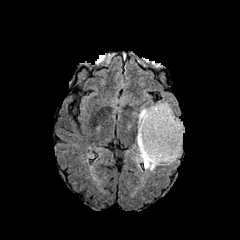
FLAIR MR image.
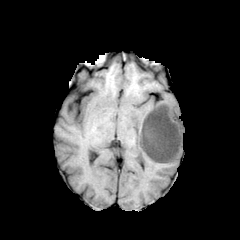
Same slice, T1-weighted MR.
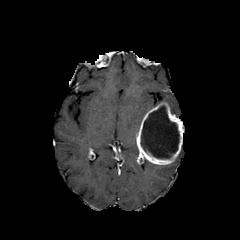
Post-contrast T1-weighted MR of the same slice.
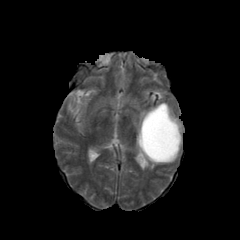
T2-weighted MRI.
Edema at [143,160,160,171], [132,104,154,127].
Enhancing tumor at [136,102,184,164].
Non-enhancing tumor core at [141,106,178,157].